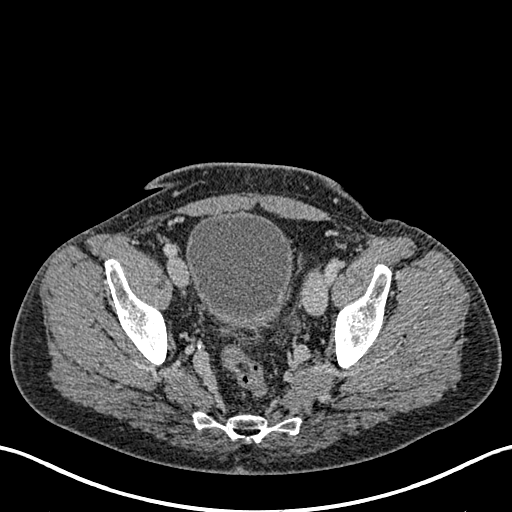
CT. Image size 512x512. Lower abdomen. Urinary bladder: bounding box <bbox>186, 215, 292, 331</bbox>.